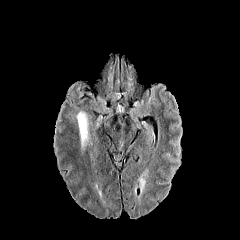
FLAIR MR.
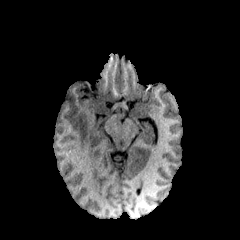
Same slice, T1-weighted MRI.
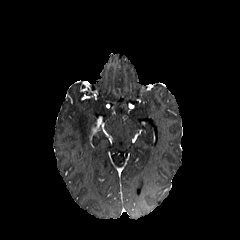
Same slice, post-contrast T1-weighted magnetic resonance.
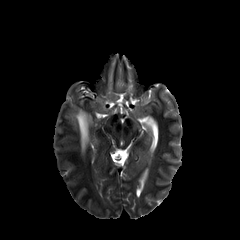
Same slice, T2-weighted MRI.
240x240 px.
The edema is bounded by [76, 111, 91, 150].